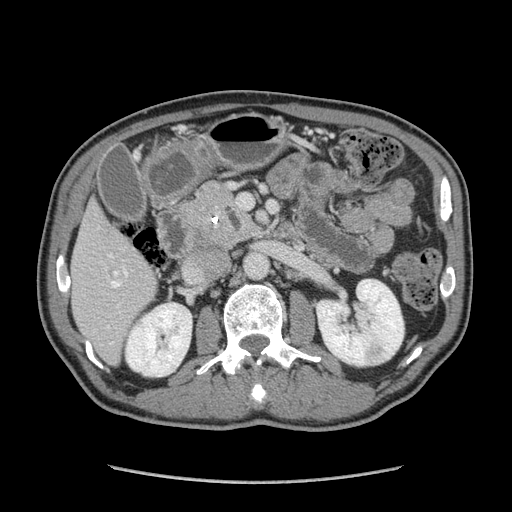
512x512, CT
pancreas: <bbox>183, 181, 258, 251</bbox>